512x512 px; Liver; CT scan slice 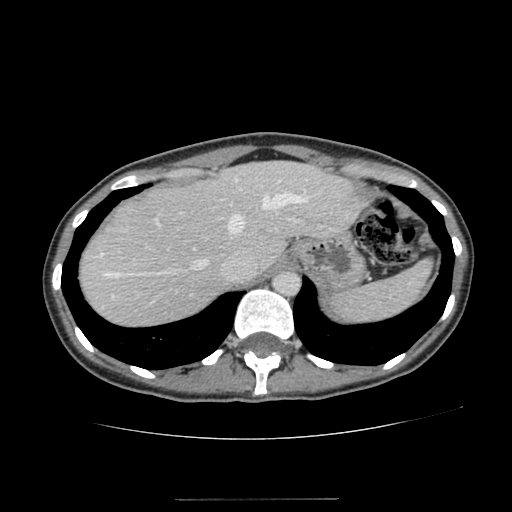 The liver is located at 80, 161, 364, 325.